Slice index 70; Head
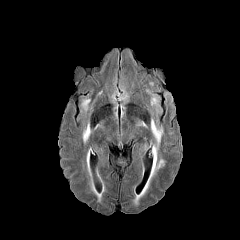
FLAIR MR.
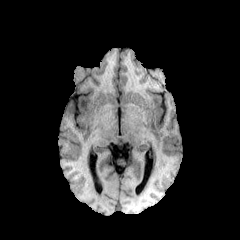
Same slice, T1-weighted MR image.
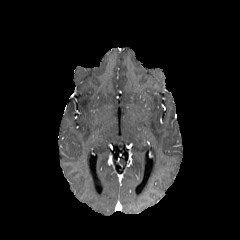
Post-contrast T1-weighted MRI of the same slice.
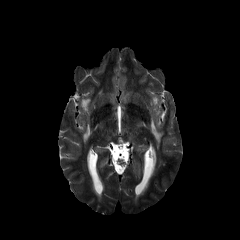
T2-weighted MR.
Edema at [x1=86, y1=150, x2=103, y2=202], [x1=83, y1=99, x2=89, y2=111], [x1=134, y1=119, x2=164, y2=203], [x1=82, y1=123, x2=90, y2=143].